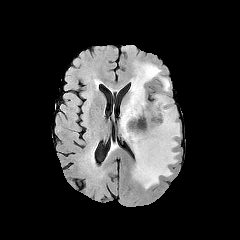
FLAIR magnetic resonance.
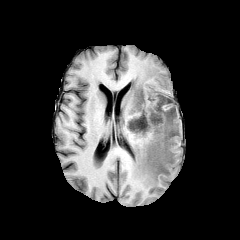
T1-weighted MR of the same slice.
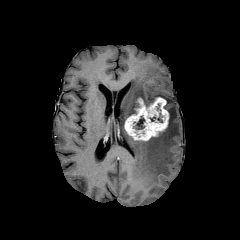
Same slice, post-contrast T1-weighted MR image.
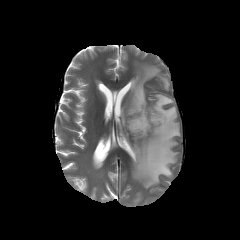
T2-weighted magnetic resonance.
Image size 240x240.
Annotated regions:
• non-enhancing tumor core: 133, 116, 145, 129; 123, 96, 143, 125; 150, 108, 175, 137
• edema: 120, 63, 179, 188; 164, 98, 173, 109
• enhancing tumor: 124, 97, 169, 140